FLAIR magnetic resonance.
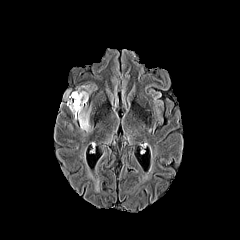
T1-weighted MRI.
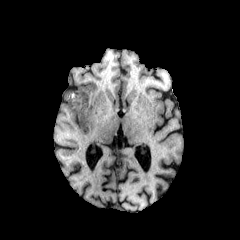
Post-contrast T1-weighted MR image.
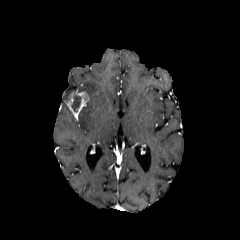
T2-weighted MR image.
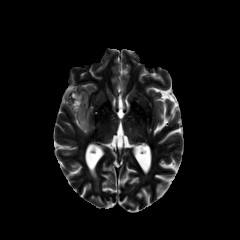
Brain.
The non-enhancing tumor core is bounded by [x1=72, y1=96, x2=81, y2=110]. The enhancing tumor is at [x1=66, y1=90, x2=89, y2=117]. 3 edema regions appear at [x1=78, y1=85, x2=91, y2=95], [x1=73, y1=105, x2=94, y2=136], [x1=62, y1=89, x2=71, y2=100].